CT scan slice | 512x512 | Field of view 380x380 mm | Slice index 48
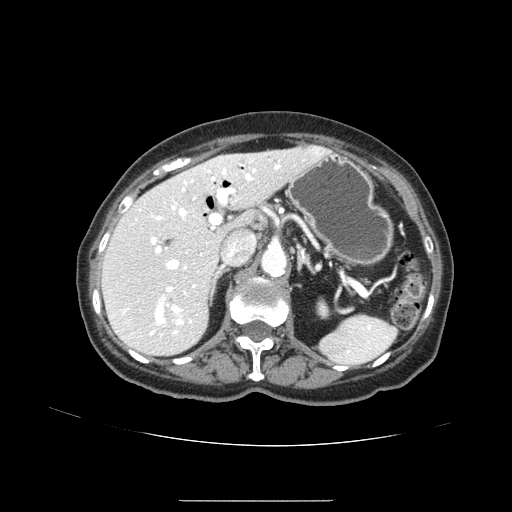
- pancreas: 325:245:336:255